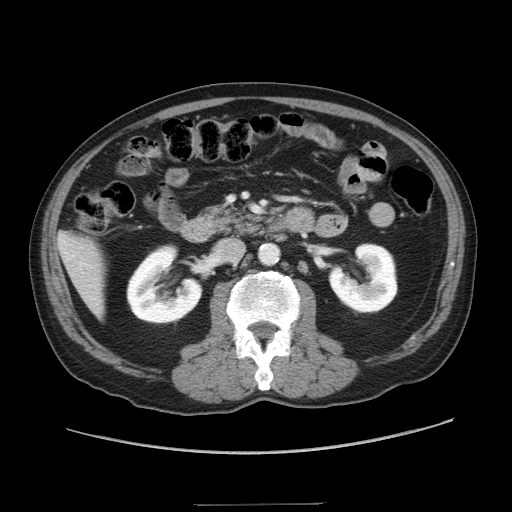 CT image; Abdomen; Image size 512x512

<segmentation>
  <pancreas>box(206, 207, 266, 233)</pancreas>
</segmentation>